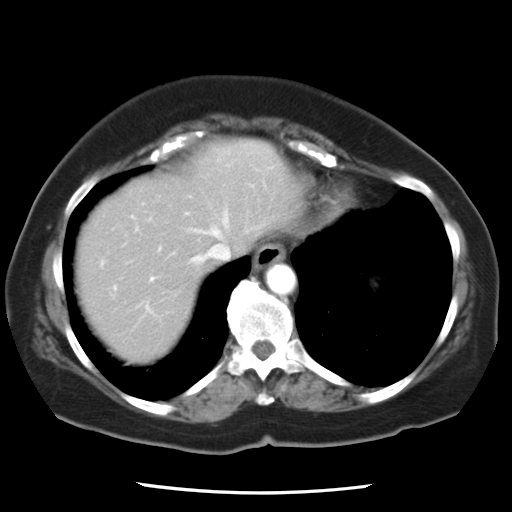

512x512 px; CT slice
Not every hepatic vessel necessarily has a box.
Hepatic vessel = (left=194, top=230, right=230, bottom=262), (left=150, top=278, right=152, bottom=280), (left=225, top=217, right=225, bottom=221).